512x512; CT slice; Slice 25/59 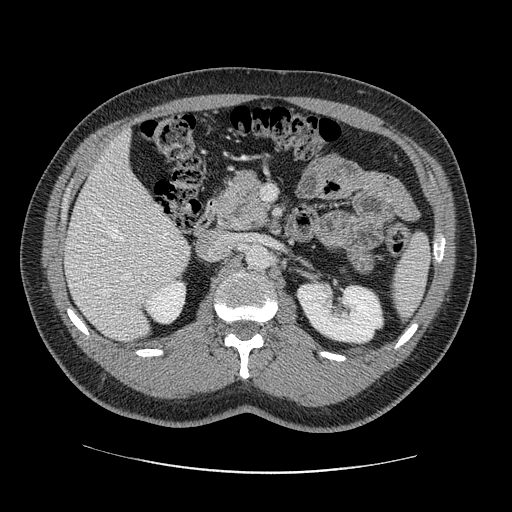

<segmentation>
  <pancreas>{"x1": 209, "y1": 170, "x2": 268, "y2": 232}</pancreas>
</segmentation>